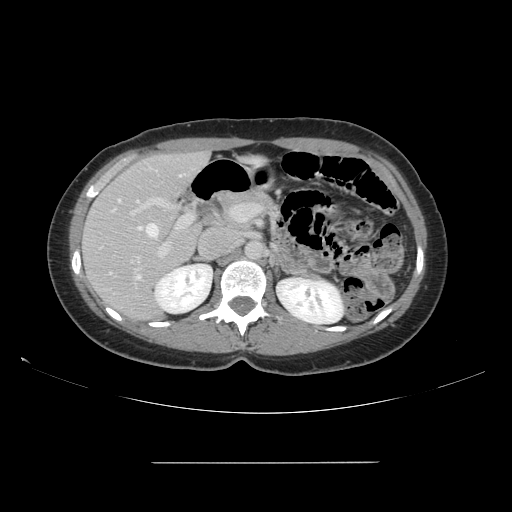
CT image, Liver

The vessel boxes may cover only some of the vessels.
Annotated regions:
• hepatic vessel: <box>135,269,140,279</box>, <box>179,174,184,176</box>, <box>131,210,136,214</box>, <box>142,197,167,206</box>, <box>176,220,185,229</box>, <box>136,257,139,262</box>, <box>157,241,171,256</box>, <box>148,166,151,169</box>, <box>137,200,139,202</box>, <box>155,169,156,171</box>, <box>138,223,158,237</box>, <box>111,209,115,211</box>, <box>109,272,111,273</box>